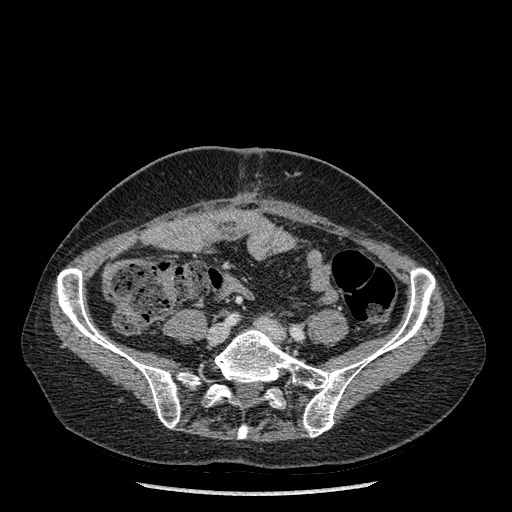
CT scan slice, 512x512

Annotated regions:
* bone: bbox=[56, 268, 180, 428]; bbox=[177, 372, 200, 388]; bbox=[205, 384, 233, 405]; bbox=[263, 388, 285, 407]; bbox=[215, 268, 435, 437]; bbox=[237, 425, 248, 438]